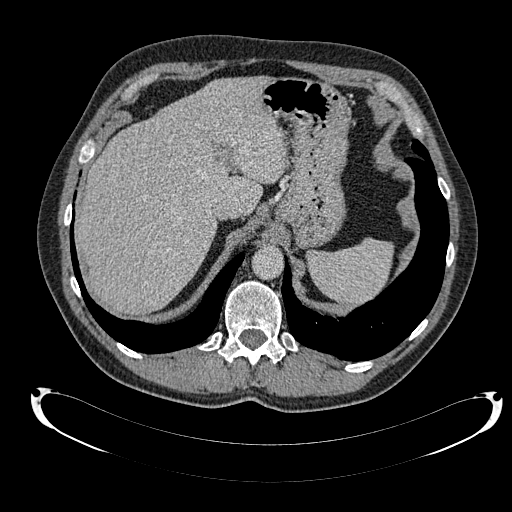

Abdomen; CT slice

Liver — {"x1": 77, "y1": 76, "x2": 287, "y2": 313}.